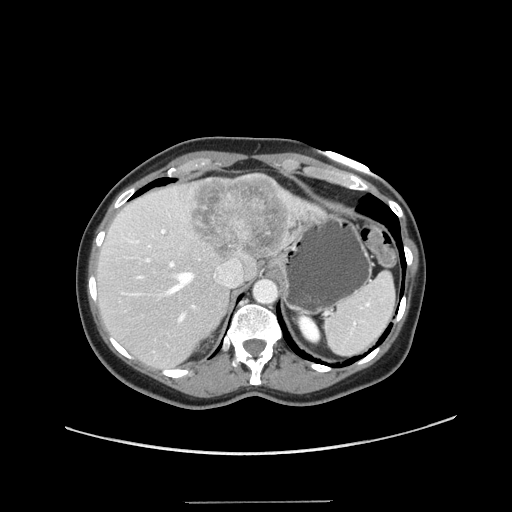
CT scan slice
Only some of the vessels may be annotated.
* liver tumor: 187 175 290 259
* hepatic vessel: 168 273 192 292, 192 305 194 307, 146 258 149 260, 131 293 137 294, 170 262 173 265, 162 229 164 232, 214 259 241 288, 179 314 183 319, 138 275 142 277